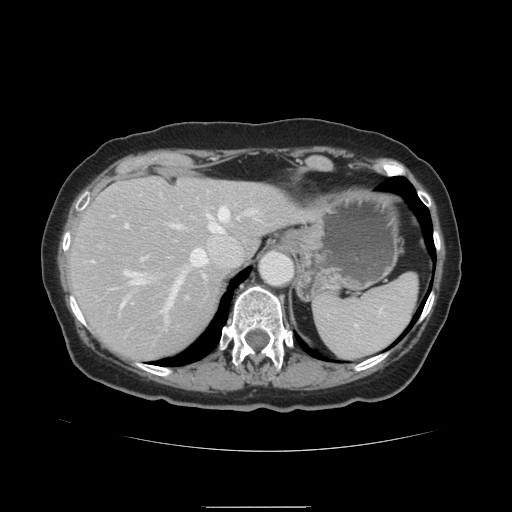 Computed tomography. Abdomen. Image size 512x512.

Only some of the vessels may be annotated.
Hepatic vessel: 165 317 166 323, 190 249 206 265, 125 225 127 227, 205 206 228 232, 237 217 239 218, 162 278 180 315, 141 258 143 259, 124 270 142 284, 120 302 123 307, 246 209 255 213.